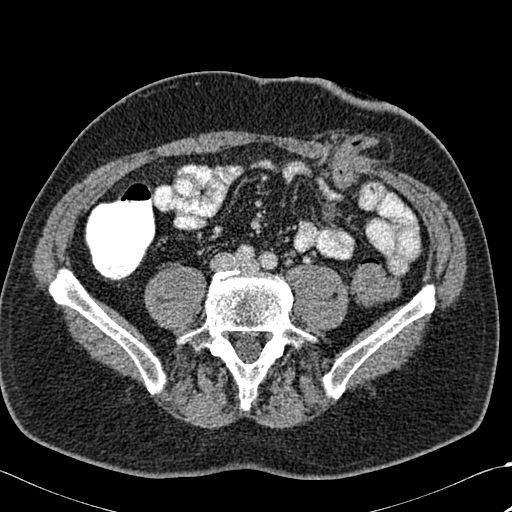

CT slice. Segmented structures:
* bone: {"x1": 177, "y1": 269, "x2": 312, "y2": 409}, {"x1": 49, "y1": 269, "x2": 165, "y2": 393}, {"x1": 323, "y1": 285, "x2": 435, "y2": 398}